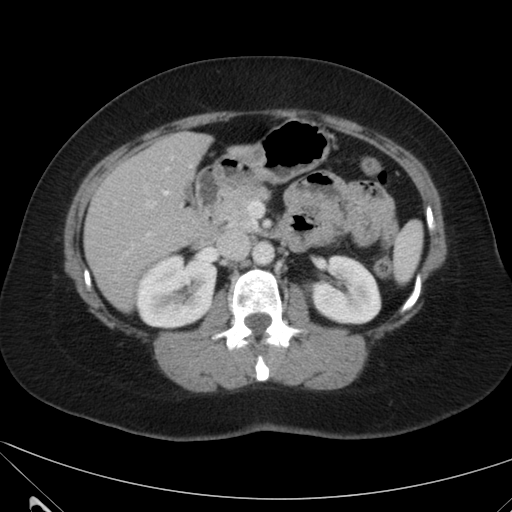 512x512 px. CT image.
Annotated regions:
• liver: 84,132,212,310; 229,147,257,158
• kidney: 310,257,377,322; 138,257,215,326